Field of view 240 mm wide, 1.00 mm slice spacing; Head; 240x240 px
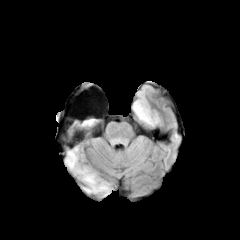
FLAIR MRI.
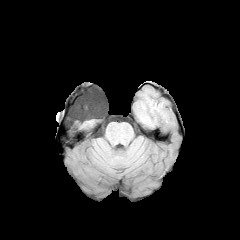
T1-weighted MRI.
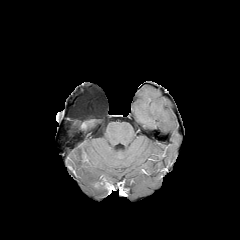
Post-contrast T1-weighted MRI of the same slice.
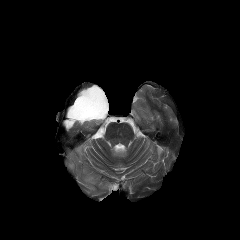
T2-weighted MR of the same slice.
Findings:
- edema: bbox=[66, 146, 108, 193]; bbox=[80, 119, 97, 127]